Brain, Slice index 41
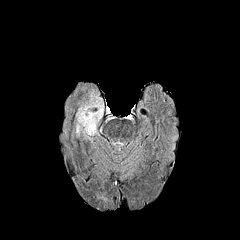
FLAIR MR.
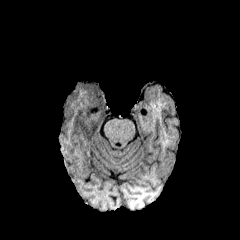
T1-weighted MR of the same slice.
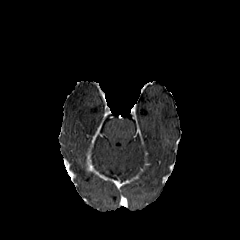
Post-contrast T1-weighted MR.
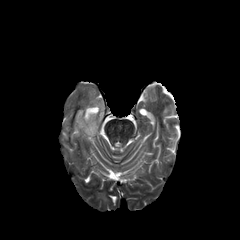
T2-weighted MR.
The edema is bounded by (left=76, top=105, right=103, bottom=135).